CT scan slice. Lower abdomen. 512x512 px. Slice index 125. 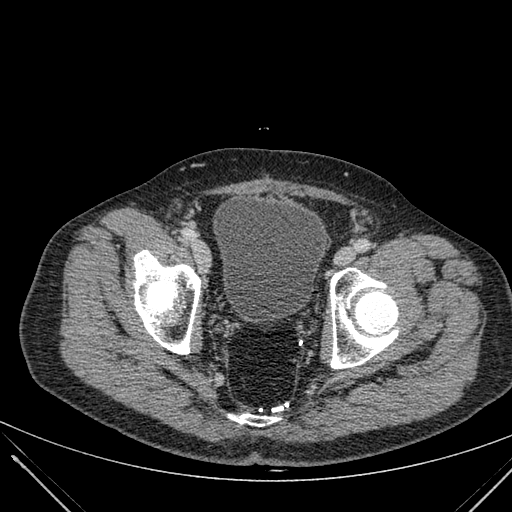

Urinary bladder: bounding box x1=213, y1=199, x2=327, y2=319.